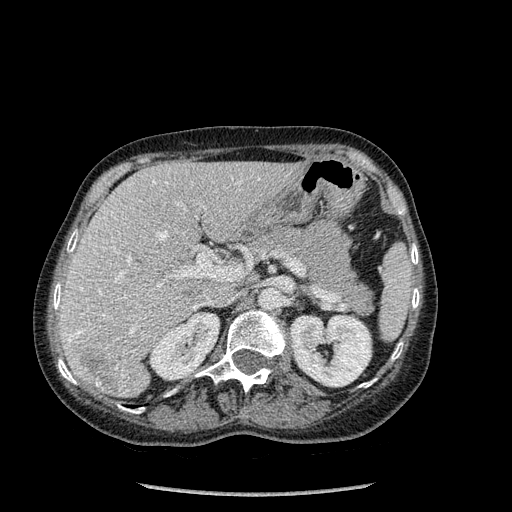

CT image; Liver
Kidney = rect(150, 313, 219, 379); rect(290, 315, 370, 386).
Bone = rect(410, 244, 418, 264); rect(53, 282, 62, 309); rect(394, 202, 405, 214); rect(391, 342, 403, 360); rect(58, 358, 76, 384); rect(67, 231, 78, 252); rect(411, 288, 419, 308); rect(358, 379, 376, 387); rect(195, 310, 286, 392); rect(117, 404, 144, 413).
Liver = rect(60, 162, 304, 397).
Focal liver lesion = rect(83, 353, 117, 391); rect(188, 288, 202, 296).